Slice 74 of 96. Field of view 424 mm wide, 5.00 mm slice spacing. CT. 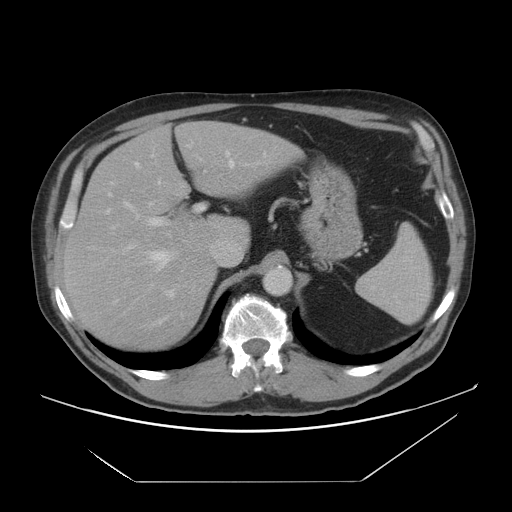 Liver at 60:121:304:349.